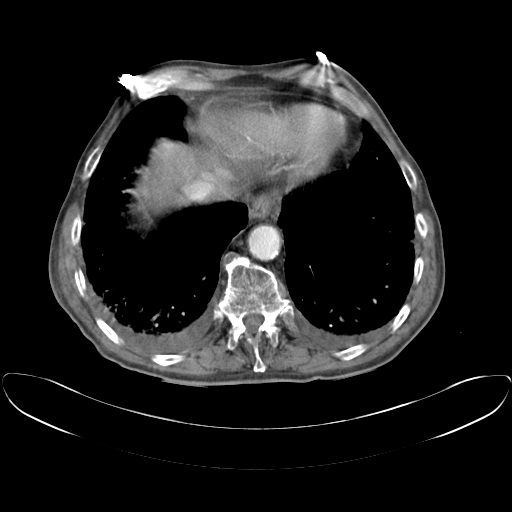 CT image
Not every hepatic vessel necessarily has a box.
{
  "hepatic_vessel": [
    "(left=184, top=180, right=215, bottom=199)"
  ]
}